Slice 60 of 605 | CT scan slice

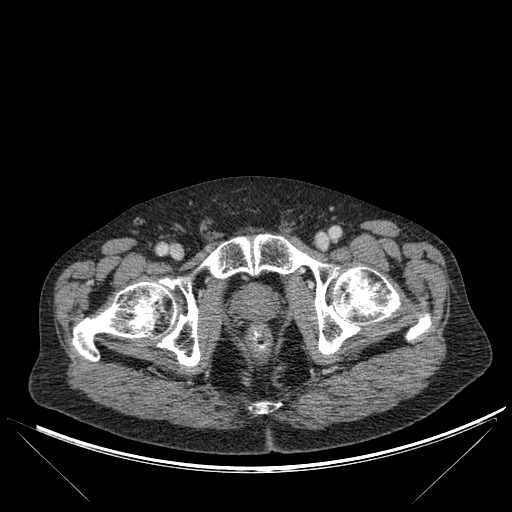

4 bone regions are bounded by rect(199, 234, 400, 355); rect(407, 314, 430, 340); rect(257, 402, 268, 412); rect(72, 277, 200, 366).